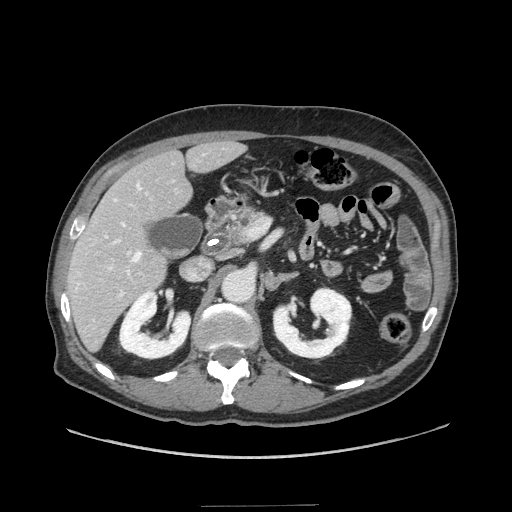

CT image | Abdomen
The pancreas is located at (231,209,262,243).